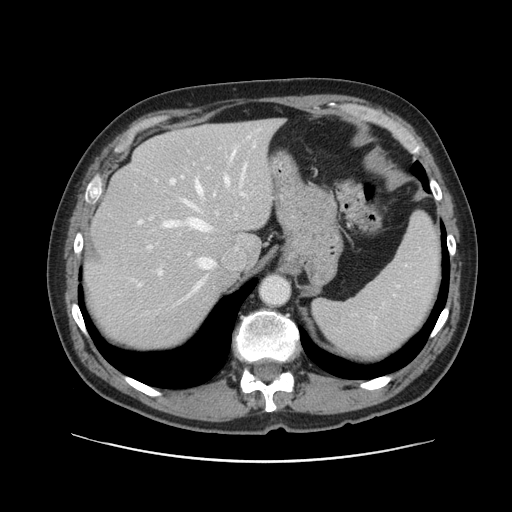
Abdomen; CT

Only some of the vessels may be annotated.
The largest 15 hepatic vessel regions (of 19) are bounded by 186:218:209:230, 182:199:193:206, 240:164:245:185, 248:135:250:138, 171:179:174:183, 164:220:178:225, 198:258:214:269, 190:281:202:293, 225:177:228:184, 158:270:161:274, 196:178:202:194, 231:150:235:157, 138:220:141:223, 148:246:151:248, 241:192:244:195.